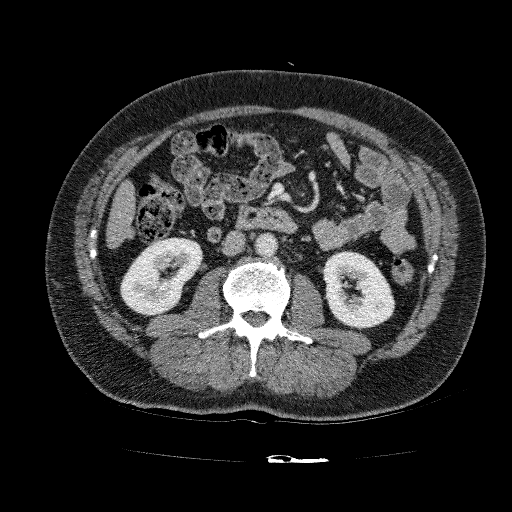 CT scan slice
Liver at [106, 179, 136, 247].
Kidney at [324, 252, 393, 327], [121, 238, 201, 314].